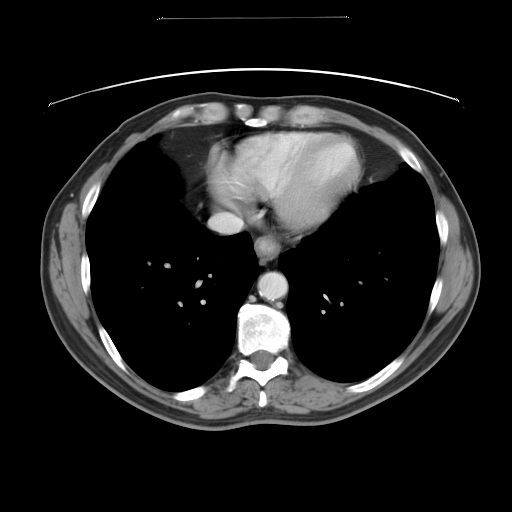
Computed tomography
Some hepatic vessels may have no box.
hepatic vessel: <box>213,215,241,229</box>